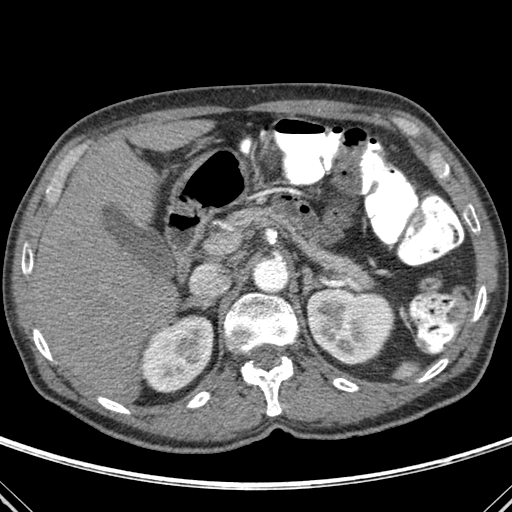
CT image. Liver.

{
  "bone": [
    "[21,244,32,273]",
    "[440,164,449,176]",
    "[33,329,52,360]",
    "[241,356,293,416]",
    "[473,286,486,321]",
    "[333,378,358,391]",
    "[463,204,480,232]",
    "[98,397,129,413]",
    "[224,293,297,354]",
    "[419,358,447,382]",
    "[187,391,209,407]"
  ],
  "kidney": [
    "[308,289,392,363]",
    "[143,317,212,391]"
  ],
  "liver": [
    "[173,192,178,209]",
    "[33,141,179,401]",
    "[130,119,214,151]"
  ]
}